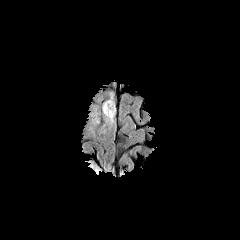
FLAIR MR.
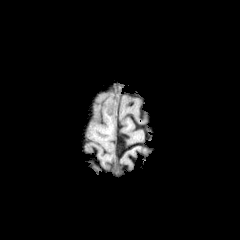
Same slice, T1-weighted MR image.
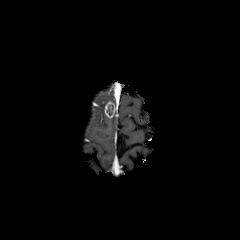
Post-contrast T1-weighted MR of the same slice.
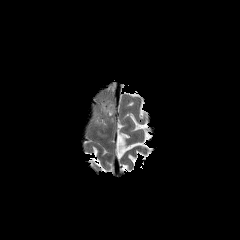
T2-weighted MR of the same slice.
Head
The enhancing tumor lies within box(104, 102, 116, 118).